FLAIR MR.
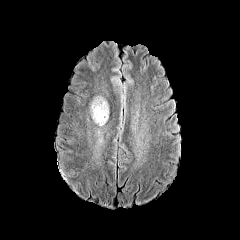
T1-weighted MR.
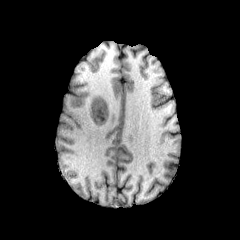
Post-contrast T1-weighted MRI.
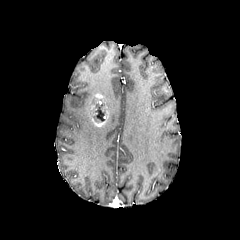
T2-weighted MRI.
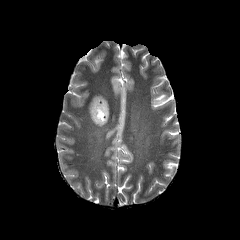
Non-enhancing tumor core: bounding box <box>90,97,108,122</box>.
Enhancing tumor: bounding box <box>89,105,109,126</box>, <box>94,93,103,104</box>.